Slice index 49 | Image width 432 mm | Abdomen | CT | 512x512

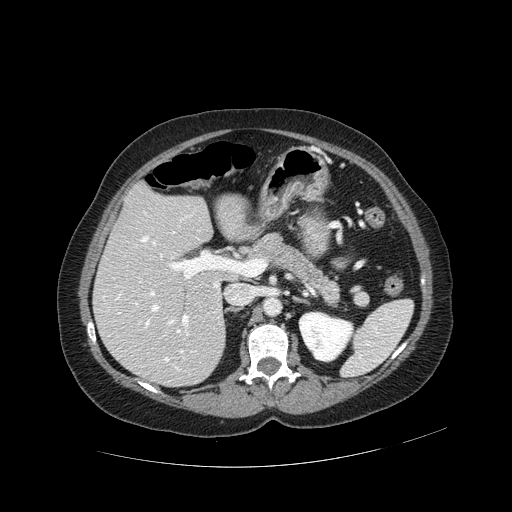
Findings:
* pancreas: bbox(248, 234, 339, 304)
* pancreatic tumor: bbox(258, 238, 289, 265)